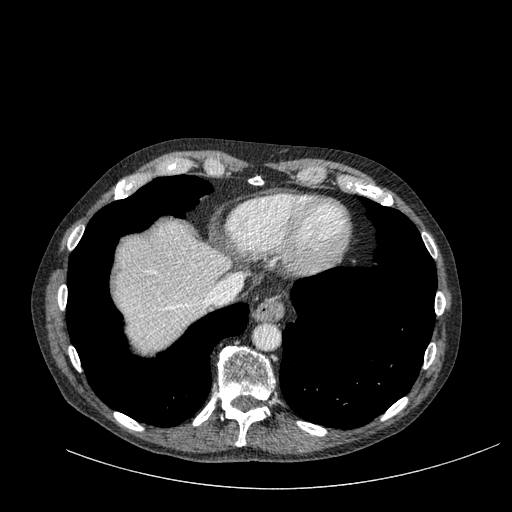

Liver | Computed tomography
{
  "liver": [
    "bbox(115, 222, 230, 350)"
  ]
}